Field of view 401x401 mm; Computed tomography; Abdomen
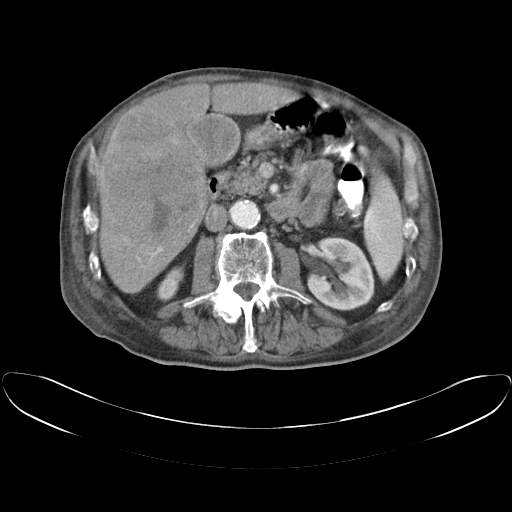
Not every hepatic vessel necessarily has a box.
- liver tumor: (104,111,201,245)
- hepatic vessel: (191,225,192,227), (183,102,185,103), (260,96,262,98), (148,246,162,261), (138,257,140,260), (243,91,245,93)